Liver; CT image; Field of view 385 mm wide, 0.80 mm slice spacing; 512x512; Slice 373/547 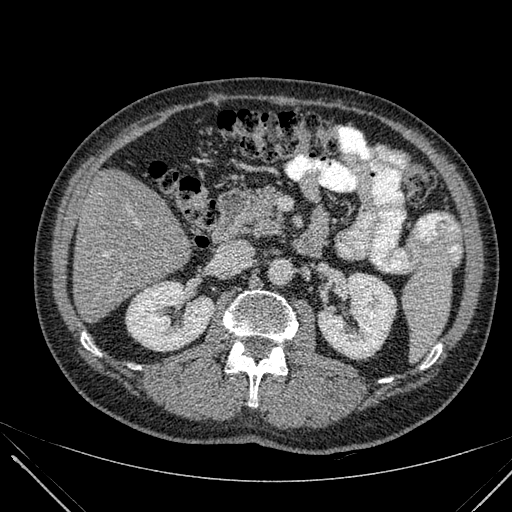
{
  "liver": [
    "[73, 170, 192, 322]"
  ],
  "kidney": [
    "[126, 282, 213, 350]",
    "[319, 273, 395, 357]"
  ]
}